Image size 240x240. Brain. Slice 75/155.
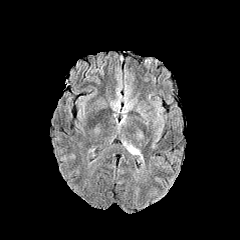
FLAIR MR.
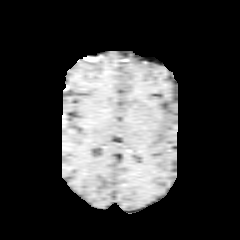
Same slice, T1-weighted magnetic resonance.
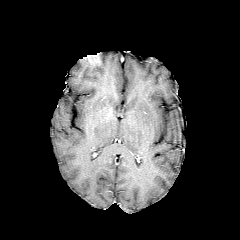
Post-contrast T1-weighted MRI.
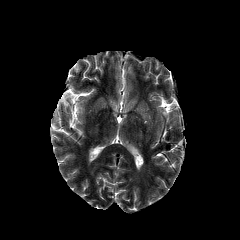
T2-weighted magnetic resonance.
* edema: bbox=[123, 140, 142, 159]; bbox=[153, 102, 163, 117]; bbox=[136, 106, 148, 124]; bbox=[110, 73, 136, 131]